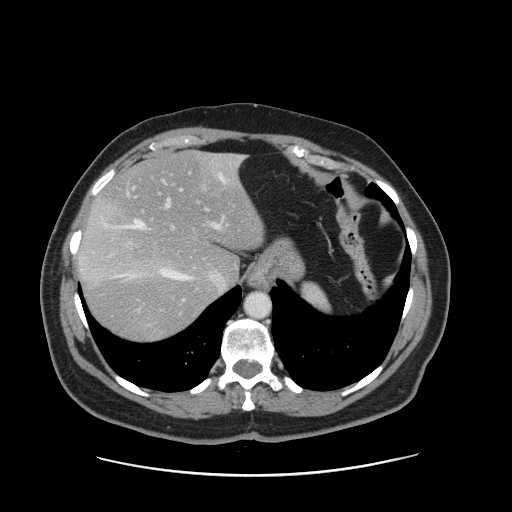

Computed tomography
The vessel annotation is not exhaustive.
Annotated regions:
• hepatic vessel: box=[182, 299, 184, 301]; box=[162, 269, 170, 275]; box=[180, 274, 187, 279]; box=[171, 226, 173, 228]; box=[219, 175, 223, 180]; box=[166, 198, 170, 207]; box=[225, 224, 227, 225]; box=[120, 273, 132, 277]; box=[211, 222, 222, 228]